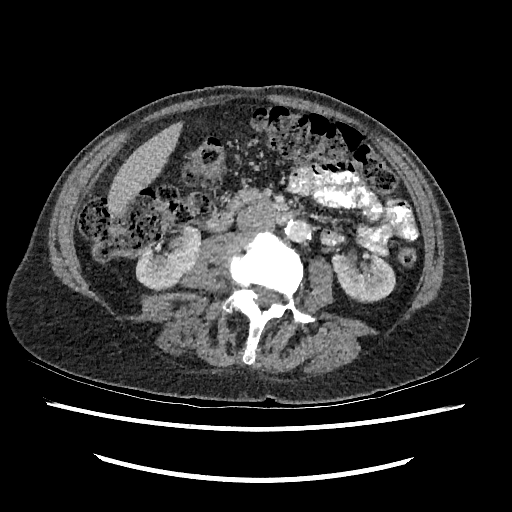

CT slice
2 kidney regions are bounded by (332, 255, 394, 300), (136, 243, 199, 288). The liver lies within (109, 122, 181, 213).